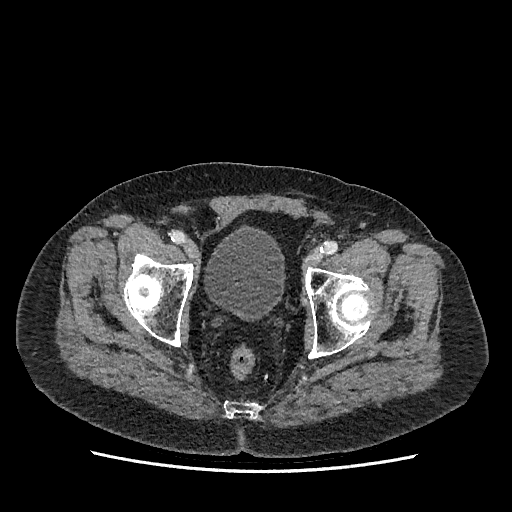 CT image
{"urinary_bladder": ["204,230,284,320"]}